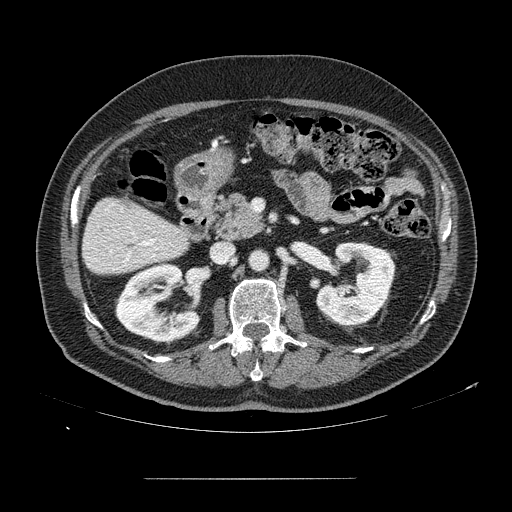 Computed tomography. The pancreas appears at 214:193:264:241.